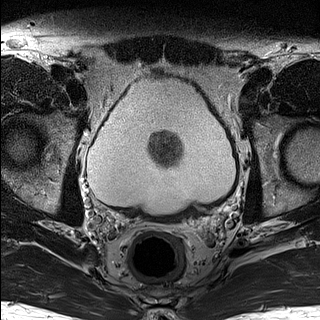
T2-weighted MRI.
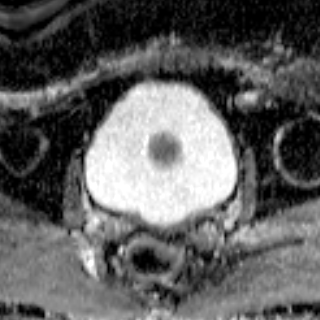
ADC MRI.
Prostate
• prostate transition zone: bbox(153, 135, 182, 165)